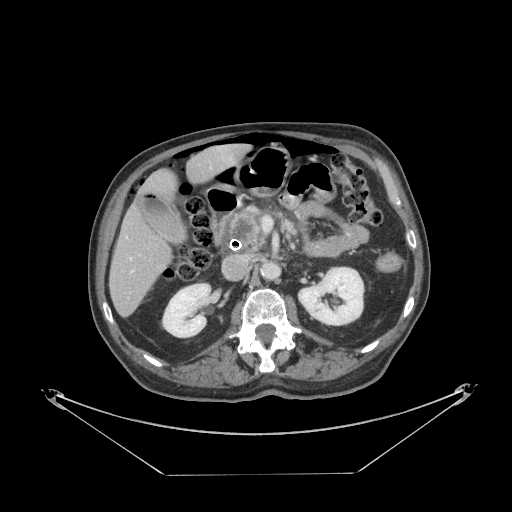
CT scan slice

The pancreatic tumor appears at 232 217 252 240. The pancreas is bounded by 229 211 263 251.